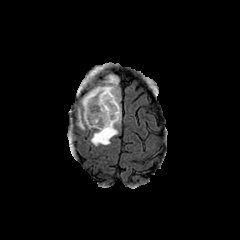
FLAIR MR image.
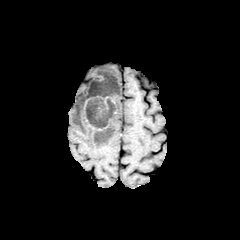
Same slice, T1-weighted MR.
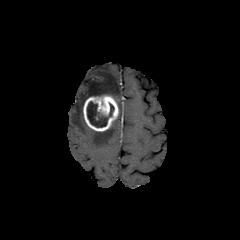
Post-contrast T1-weighted MRI of the same slice.
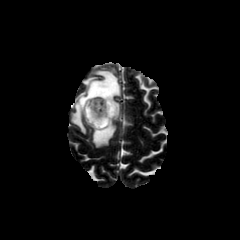
T2-weighted MRI of the same slice.
240x240
edema: 91:102:121:147, 74:65:120:133 | non-enhancing tumor core: 87:101:107:127 | enhancing tumor: 83:94:119:131